512x512 px, CT

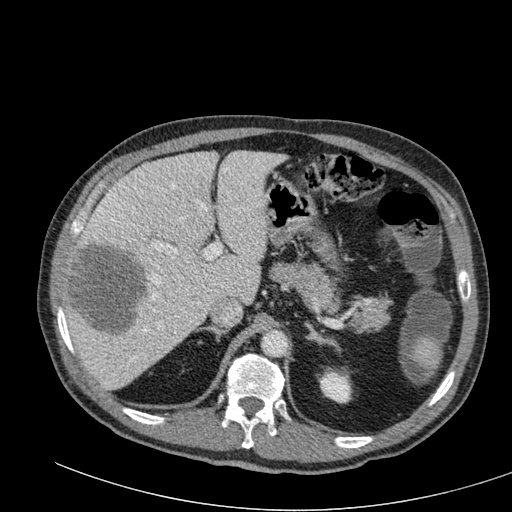

{
  "liver_lesion": [
    "box=[68, 241, 145, 333]"
  ],
  "liver": [
    "box=[63, 151, 286, 389]"
  ],
  "kidney": [
    "box=[320, 372, 349, 402]"
  ]
}